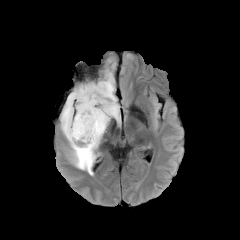
FLAIR MR image.
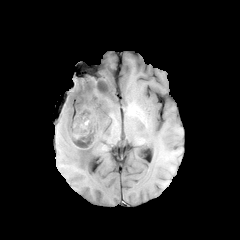
Same slice, T1-weighted MRI.
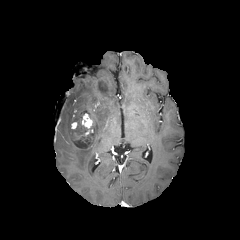
Post-contrast T1-weighted magnetic resonance of the same slice.
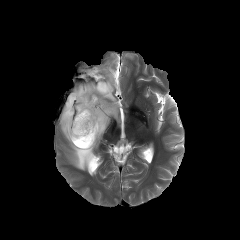
Same slice, T2-weighted MR image.
The enhancing tumor is at region(81, 113, 92, 135). The non-enhancing tumor core is bounded by region(74, 97, 105, 148). The edema is at region(60, 69, 120, 175).